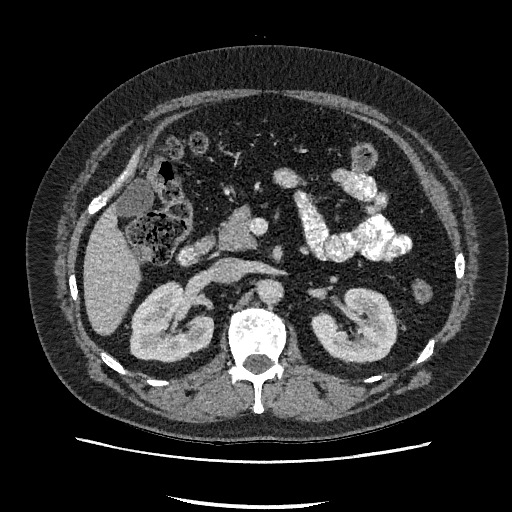

CT slice.
Kidney — 131 284 212 360, 313 289 395 361.
Liver — 83 205 140 333.